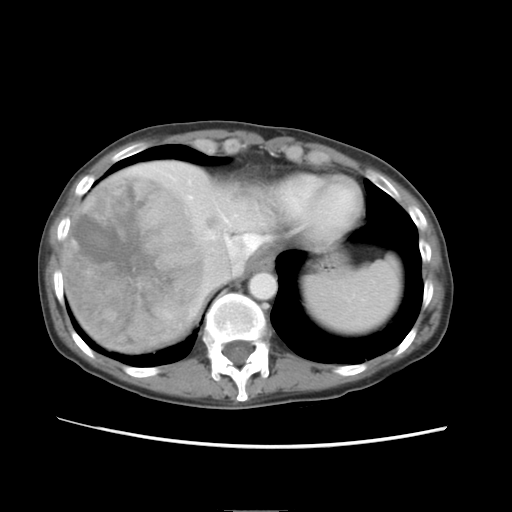
Abdomen, 512x512, CT slice

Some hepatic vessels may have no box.
Segmented structures:
- liver tumor: rect(63, 171, 210, 353)
- hepatic vessel: rect(226, 235, 260, 272); rect(189, 196, 191, 197)